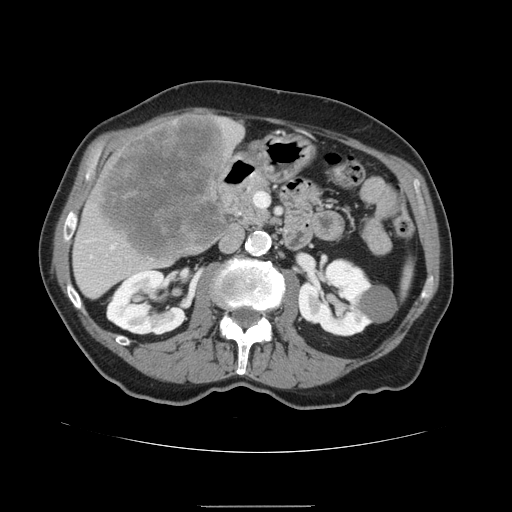

CT slice, 512x512, Abdomen

Spleen: [402,260,412,291].